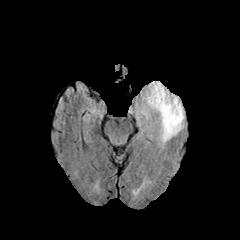
FLAIR magnetic resonance.
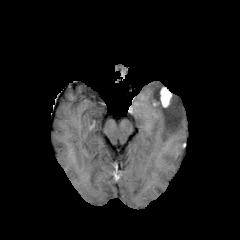
Same slice, T1-weighted MRI.
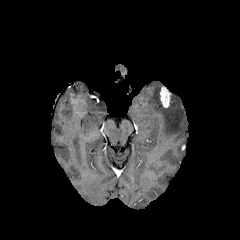
Post-contrast T1-weighted MR.
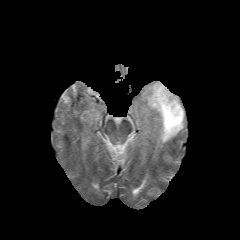
T2-weighted MRI.
Brain
Findings:
- enhancing tumor: 159,85,172,107
- edema: 135,81,184,146